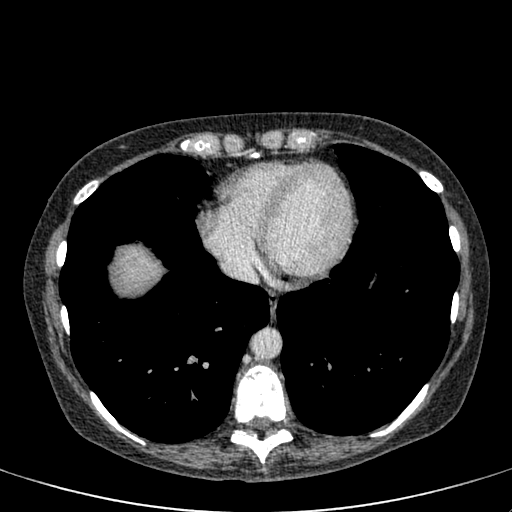

Liver. Computed tomography. Image size 512x512.
- liver: [111,246,160,294]